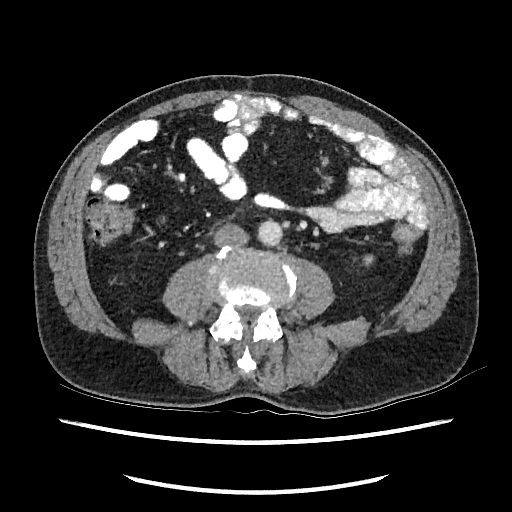
CT
Kidney = [363,256,372,264].